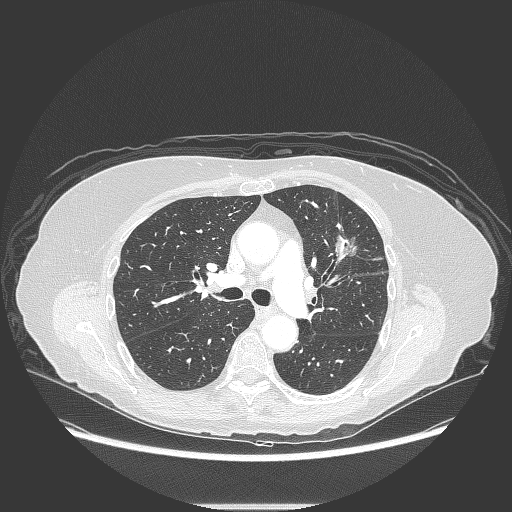

CT scan slice; Lung

lung_tumor:
  - 334:226:358:265